FLAIR MRI.
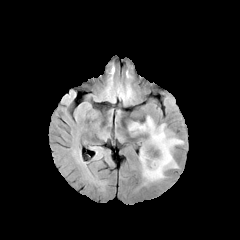
T1-weighted magnetic resonance.
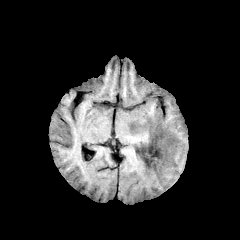
Post-contrast T1-weighted MR image.
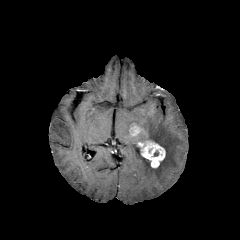
T2-weighted MRI.
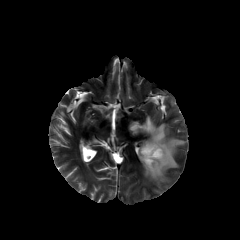
Head
Enhancing tumor: [130, 123, 141, 133], [140, 141, 165, 167].
Edema: [129, 116, 184, 180].